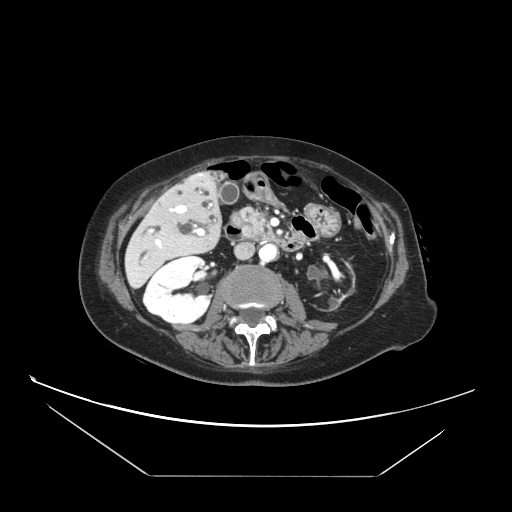
512x512 px; CT slice
Pancreas = 242, 208, 276, 239.
Pancreatic tumor = 249, 213, 264, 235.